FLAIR MR.
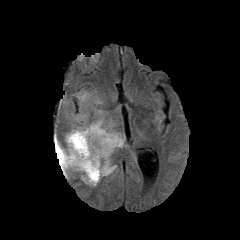
T1-weighted MR image.
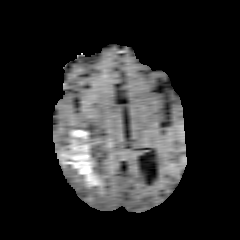
Post-contrast T1-weighted MR image.
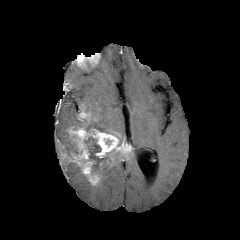
T2-weighted MRI.
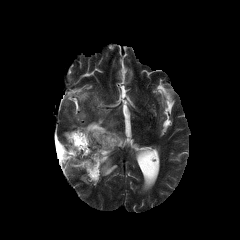
enhancing tumor: <bbox>60, 127, 126, 184</bbox> | non-enhancing tumor core: <bbox>61, 159, 73, 171</bbox>, <bbox>84, 136, 96, 147</bbox>, <bbox>54, 135, 78, 162</bbox>, <bbox>92, 145, 105, 175</bbox> | edema: <bbox>88, 140, 99, 159</bbox>, <bbox>98, 148, 119, 182</bbox>, <bbox>58, 126, 77, 149</bbox>, <bbox>65, 162, 96, 185</bbox>, <bbox>85, 118, 123, 139</bbox>